Slice 94 of 155 | Image size 240x240 | Brain
FLAIR magnetic resonance.
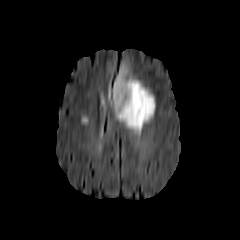
T1-weighted magnetic resonance.
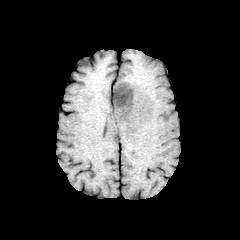
Post-contrast T1-weighted magnetic resonance.
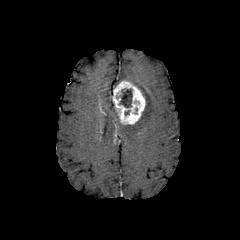
T2-weighted MR.
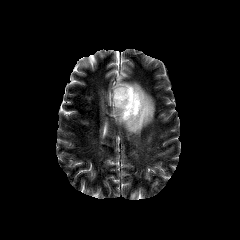
3 edema regions are located at [x1=111, y1=99, x2=118, y2=120], [x1=114, y1=65, x2=127, y2=86], [x1=122, y1=79, x2=155, y2=135]. The enhancing tumor appears at [x1=112, y1=81, x2=145, y2=124]. The non-enhancing tumor core is bounded by [x1=120, y1=89, x2=132, y2=107].